35x49 px | Image width 35 mm | MR
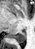

posterior_hippocampus:
  - 11 29 25 42